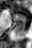

MR
Annotated regions:
* posterior hippocampus: (15, 22, 25, 31)
* anterior hippocampus: (12, 13, 25, 21)